Brain, Slice 53/155, Image size 240x240
FLAIR magnetic resonance.
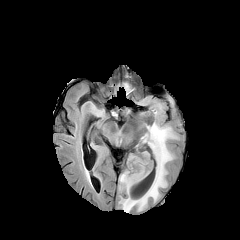
T1-weighted MR.
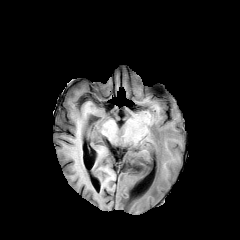
Post-contrast T1-weighted MR.
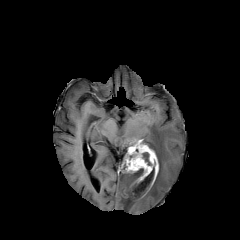
T2-weighted MRI.
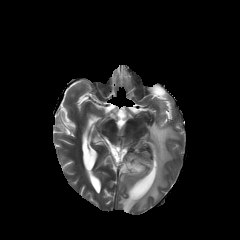
Annotated regions:
* enhancing tumor: region(150, 150, 158, 180); region(126, 158, 151, 180)
* edema: region(119, 120, 175, 212)
* non-enhancing tumor core: region(134, 168, 143, 181); region(125, 140, 155, 182)